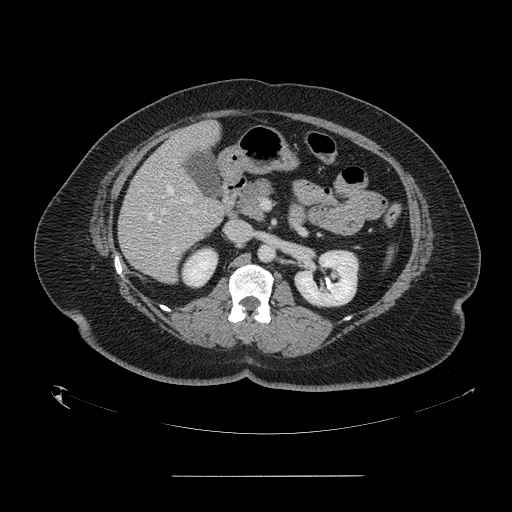
Computed tomography.

Spleen = [x1=386, y1=250, x2=392, y2=263].